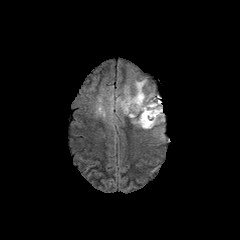
FLAIR MRI.
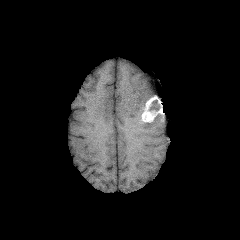
T1-weighted magnetic resonance.
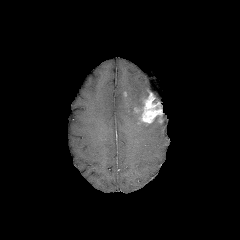
Post-contrast T1-weighted MR of the same slice.
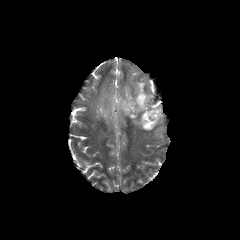
Same slice, T2-weighted magnetic resonance.
Segmented structures:
• enhancing tumor: {"x1": 140, "y1": 92, "x2": 162, "y2": 125}
• edema: {"x1": 94, "y1": 78, "x2": 163, "y2": 139}
• non-enhancing tumor core: {"x1": 134, "y1": 94, "x2": 143, "y2": 113}